Brain
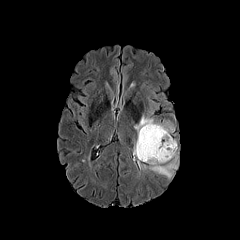
FLAIR MR.
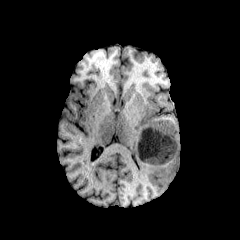
Same slice, T1-weighted MR image.
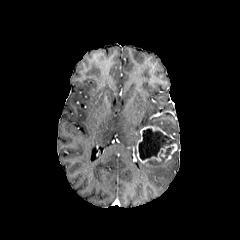
Post-contrast T1-weighted magnetic resonance.
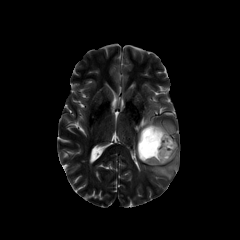
Same slice, T2-weighted magnetic resonance.
Enhancing tumor = rect(136, 126, 176, 162).
Edema = rect(138, 152, 178, 178); rect(134, 109, 173, 141).
Non-enhancing tumor core = rect(138, 129, 173, 160); rect(165, 147, 174, 158).